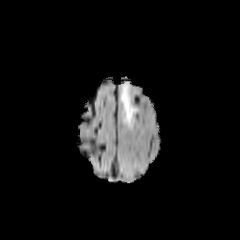
FLAIR MR.
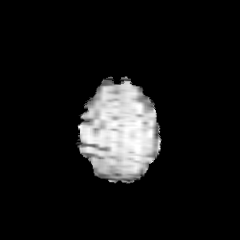
Same slice, T1-weighted MR image.
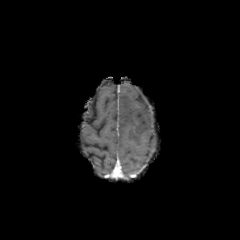
Post-contrast T1-weighted MRI.
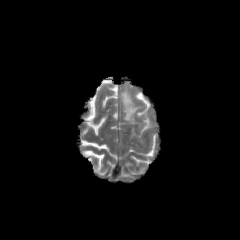
T2-weighted magnetic resonance of the same slice.
240x240.
{"edema": ["x1=121, y1=84, x2=138, y2=124"]}